MRI slice | 320x320 | Cardiac 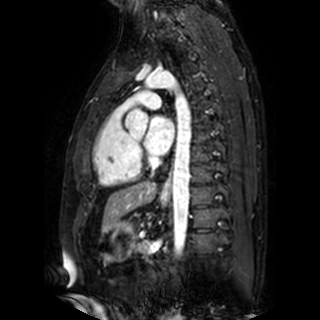 {"left_atrium": ["box(145, 117, 173, 154)"]}